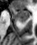
MRI; Medial temporal lobe
posterior_hippocampus:
  - (x1=18, y1=20, x2=26, y2=22)
anterior_hippocampus:
  - (x1=11, y1=8, x2=29, y2=19)